FLAIR MR image.
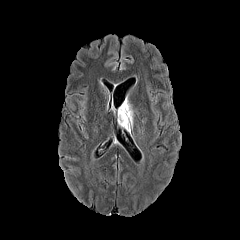
T1-weighted magnetic resonance.
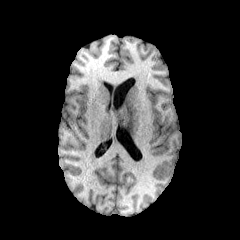
Post-contrast T1-weighted MR image.
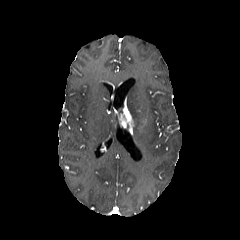
T2-weighted magnetic resonance.
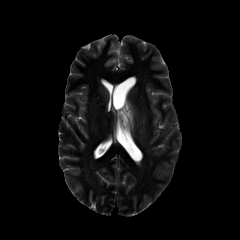
Annotated regions:
• enhancing tumor: {"x1": 117, "y1": 99, "x2": 135, "y2": 133}